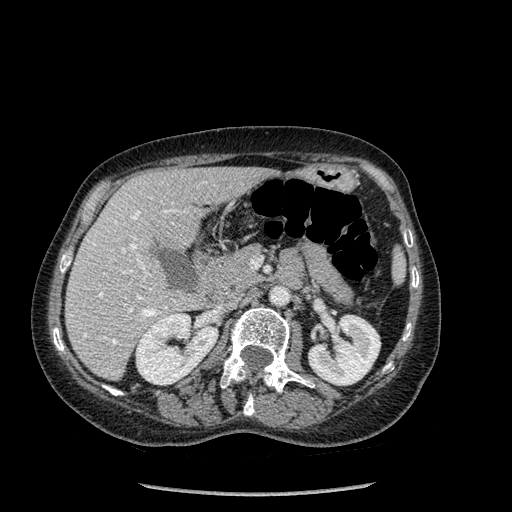 Computed tomography; Abdomen

Bone = l=402, t=323, r=411, b=340; l=411, t=267, r=419, b=287; l=243, t=394, r=254, b=415; l=403, t=229, r=413, b=247; l=60, t=256, r=70, b=272; l=53, t=327, r=64, b=351; l=103, t=385, r=122, b=395; l=221, t=307, r=314, b=392.
Liver = l=65, t=167, r=275, b=380.
Kidney = l=327, t=314, r=335, b=333; l=309, t=315, r=380, b=384; l=136, t=314, r=217, b=384.